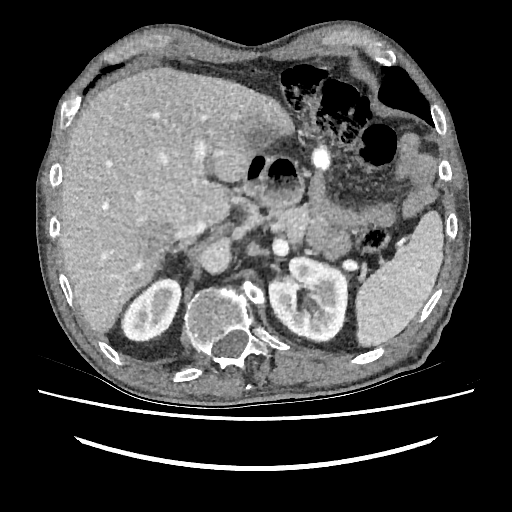
Liver; Computed tomography

focal_liver_lesion:
  - box=[142, 222, 169, 255]
  - box=[244, 120, 281, 152]
liver:
  - box=[60, 68, 294, 332]
kidney:
  - box=[123, 279, 180, 340]
  - box=[269, 257, 346, 340]